Slice 202 of 689. CT. 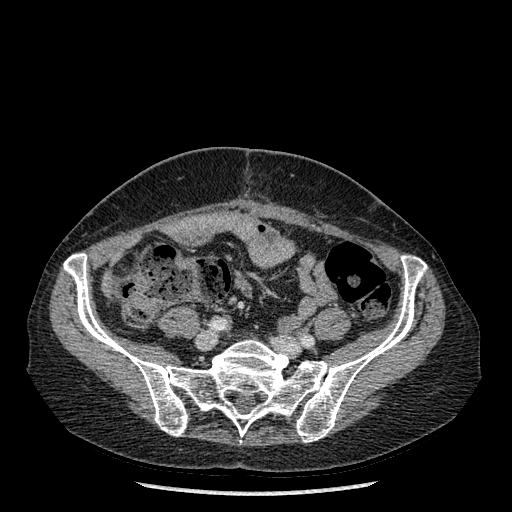 Bone: bounding box (left=63, top=253, right=427, bottom=442).